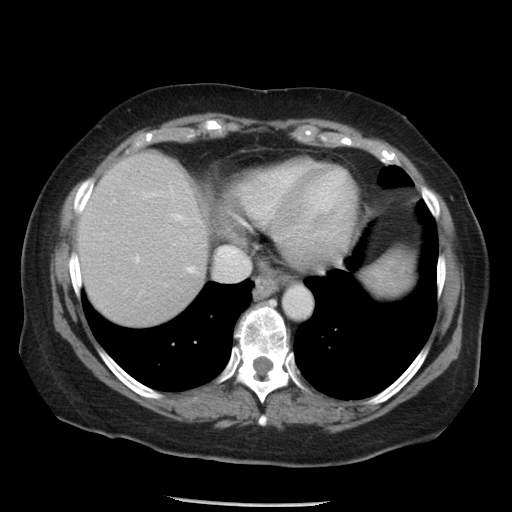
512x512 px, CT

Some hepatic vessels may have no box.
Hepatic vessel at bbox=[132, 255, 139, 261]; bbox=[186, 266, 196, 272]; bbox=[112, 200, 114, 202]; bbox=[143, 192, 156, 196]; bbox=[169, 182, 174, 200]; bbox=[172, 214, 182, 219].